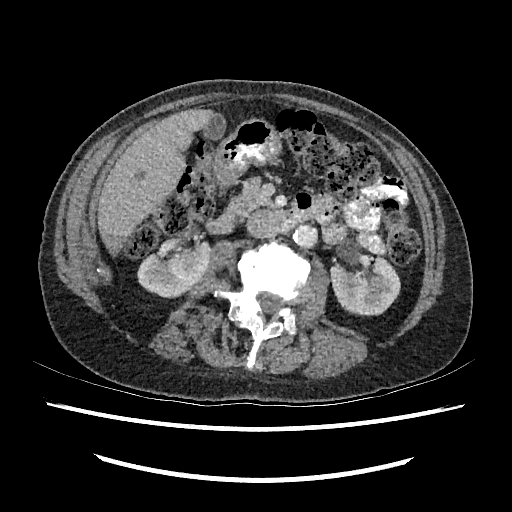
Liver; CT scan slice

Liver: bbox=[99, 108, 210, 252].
Focal liver lesion: bbox=[106, 233, 125, 245]; bbox=[135, 172, 145, 180].
Kidney: bbox=[138, 243, 210, 296]; bbox=[331, 255, 399, 314].